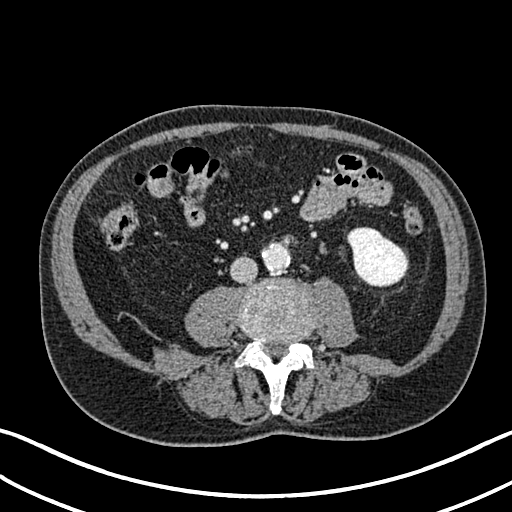
CT image
<segmentation>
  <kidney>348, 228, 406, 285</kidney>
</segmentation>